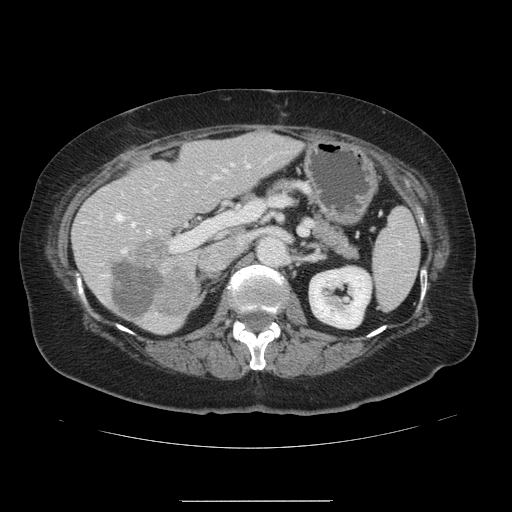

512x512 px. Computed tomography. Liver.
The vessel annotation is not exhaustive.
hepatic vessel: (x1=169, y1=205, x2=239, y2=251), (x1=147, y1=230, x2=149, y2=233), (x1=222, y1=201, x2=228, y2=205), (x1=99, y1=216, x2=100, y2=217), (x1=212, y1=175, x2=218, y2=178), (x1=199, y1=171, x2=201, y2=172), (x1=131, y1=223, x2=134, y2=225), (x1=115, y1=214, x2=123, y2=219), (x1=246, y1=164, x2=248, y2=166), (x1=231, y1=163, x2=232, y2=164), (x1=121, y1=249, x2=125, y2=252), (x1=223, y1=170, x2=226, y2=171) | liver tumor: (x1=112, y1=239, x2=193, y2=321)